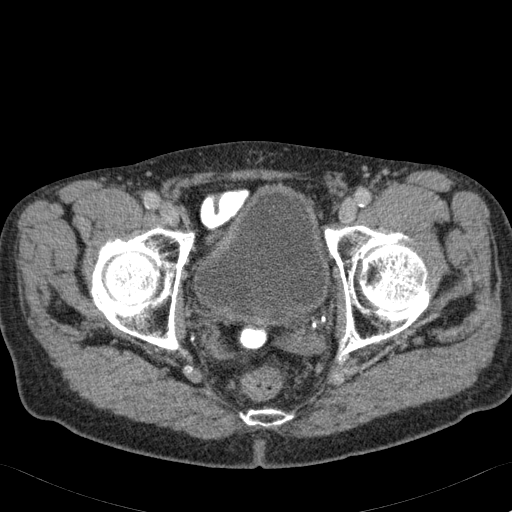
Computed tomography. Pelvis.
<segmentation>
  <urinary_bladder>x1=195, y1=188, x2=332, y2=319</urinary_bladder>
</segmentation>